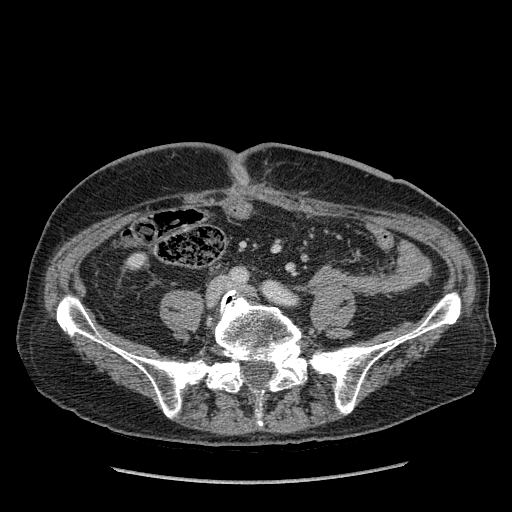
CT scan slice, 512x512

Segmented structures:
* kidney: bbox=[127, 254, 145, 268]